Field of view 340 mm wide, 1.50 mm slice spacing, Slice 279 of 401, Abdomen, Computed tomography, Image size 512x512

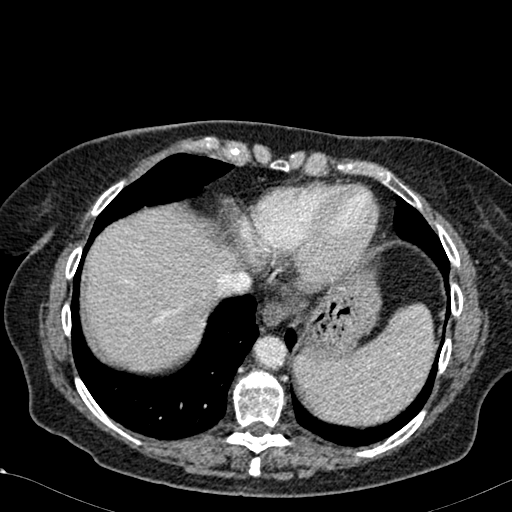 The liver appears at 86 209 235 369.